Computed tomography, Slice index 15 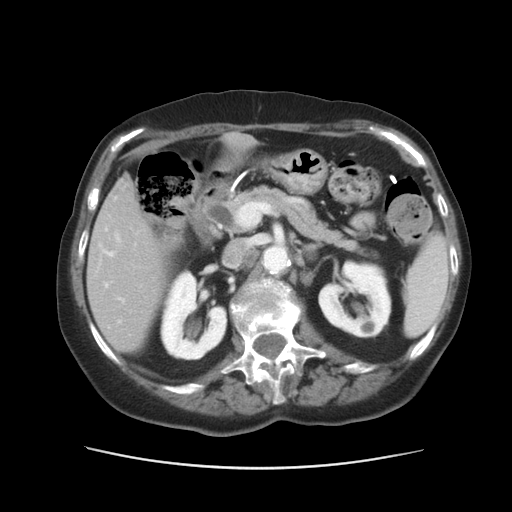

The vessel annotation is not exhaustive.
7 hepatic vessel regions are located at (114, 235, 120, 242), (117, 298, 123, 302), (104, 283, 110, 287), (96, 244, 114, 270), (232, 199, 264, 227), (117, 321, 120, 323), (105, 228, 107, 230).